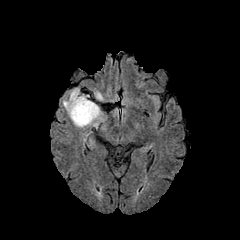
FLAIR MR.
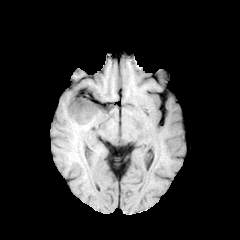
T1-weighted MR of the same slice.
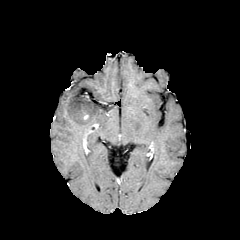
Post-contrast T1-weighted magnetic resonance.
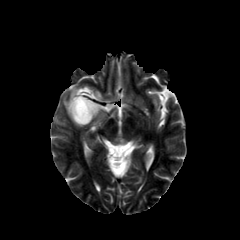
T2-weighted magnetic resonance of the same slice.
Head
2 edema regions are located at (left=94, top=90, right=103, bottom=100), (left=63, top=88, right=101, bottom=127).